Field of view 240x240 mm | Brain | Slice 60/155
FLAIR MR.
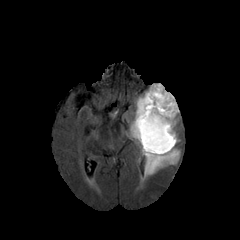
T1-weighted MRI.
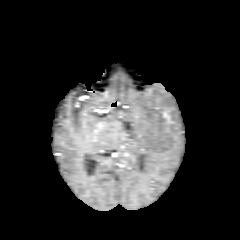
Post-contrast T1-weighted magnetic resonance.
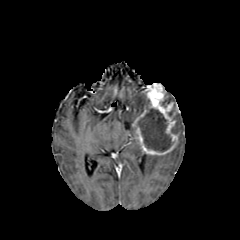
T2-weighted MR.
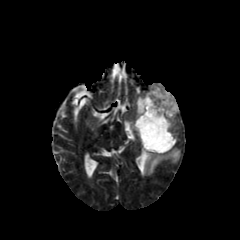
Non-enhancing tumor core — bbox(138, 98, 173, 151).
Enhancing tumor — bbox(130, 83, 179, 155).
Edema — bbox(142, 148, 180, 179); bbox(130, 95, 145, 124).